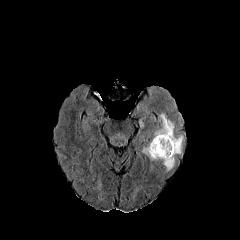
FLAIR MR.
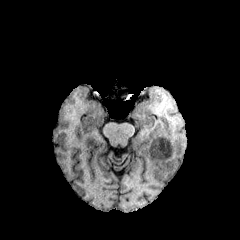
T1-weighted MRI of the same slice.
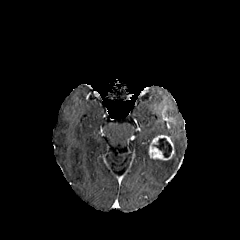
Post-contrast T1-weighted magnetic resonance of the same slice.
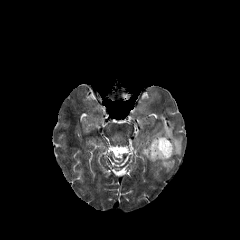
T2-weighted MR image.
edema:
  - 153, 113, 184, 172
enhancing_tumor:
  - 148, 135, 174, 160
non-enhancing_tumor_core:
  - 154, 138, 171, 157